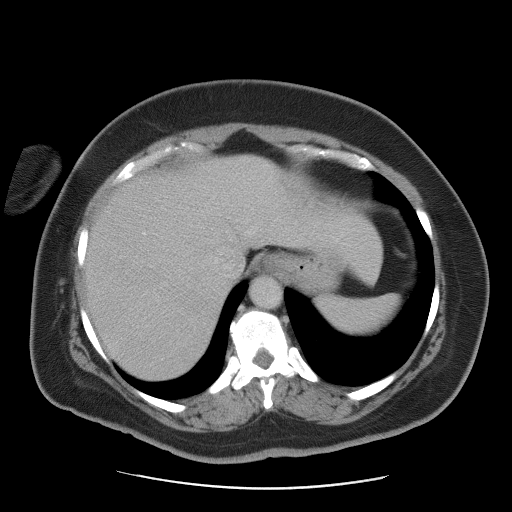 CT scan slice
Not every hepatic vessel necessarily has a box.
The hepatic vessel is at (208,250,232,269).